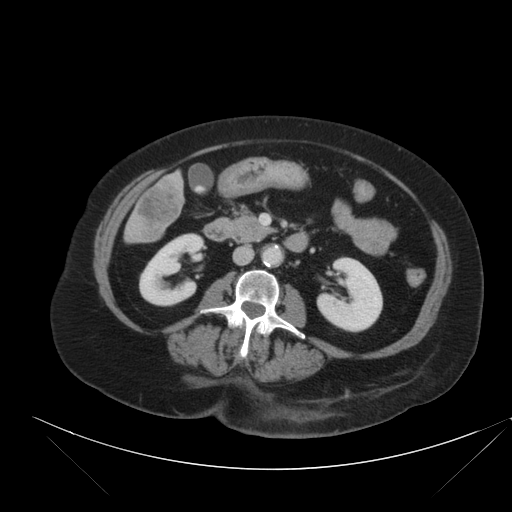

CT | Abdomen

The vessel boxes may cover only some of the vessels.
Liver tumor: region(137, 181, 182, 241).
Hepatic vessel: region(170, 174, 178, 179).